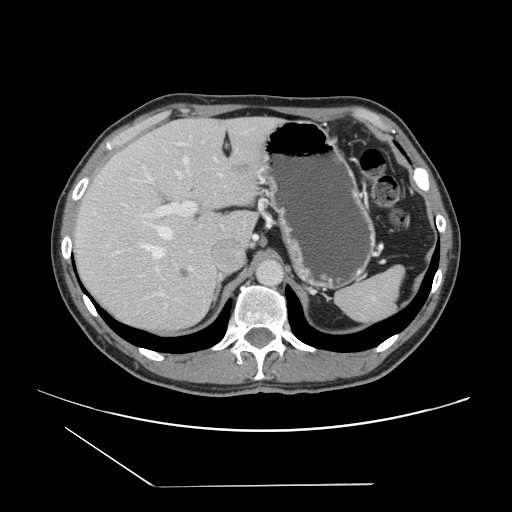
Computed tomography

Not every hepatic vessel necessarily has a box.
Liver tumor — <box>233,163,248,173</box>, <box>180,272,190,280</box>.
Principal 15 of 19 hepatic vessel regions — <box>152,178,153,181</box>, <box>152,254,159,259</box>, <box>184,156,188,171</box>, <box>193,203,196,210</box>, <box>176,171,181,178</box>, <box>155,211,156,214</box>, <box>116,251,119,252</box>, <box>190,267,192,270</box>, <box>182,207,193,215</box>, <box>179,144,183,145</box>, <box>143,216,146,217</box>, <box>144,168,145,170</box>, <box>199,225,200,227</box>, <box>244,131,246,133</box>, <box>157,271,159,273</box>.